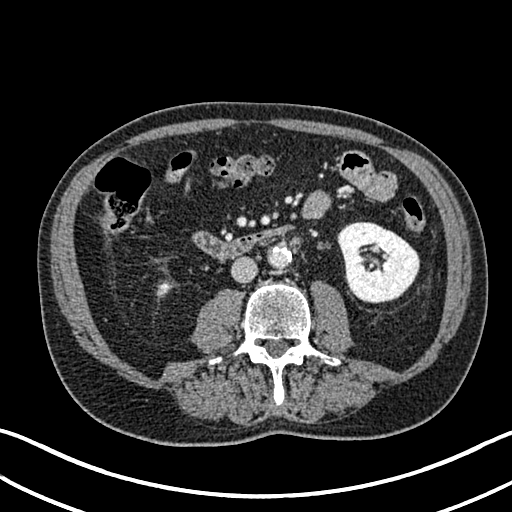 CT slice | 512x512 px

kidney: 338 223 418 302, 158 284 168 294